512x512 | Computed tomography 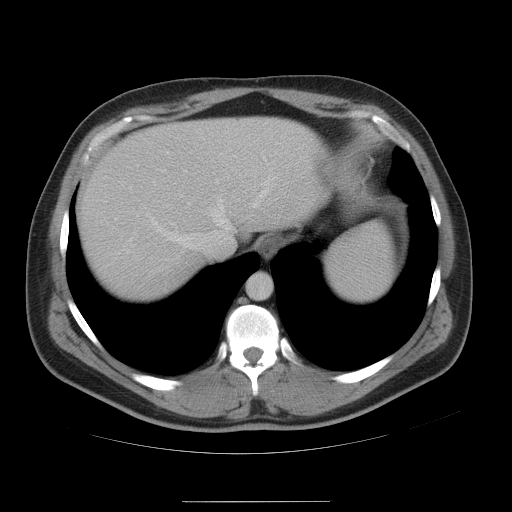 Spleen at bbox(326, 223, 395, 302).